FLAIR magnetic resonance.
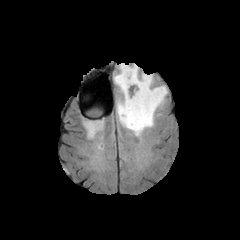
T1-weighted MRI.
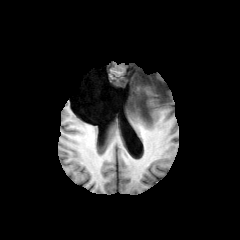
Post-contrast T1-weighted MR.
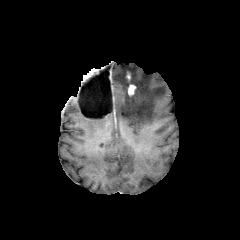
T2-weighted MRI.
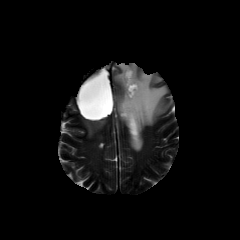
Edema = 113, 64, 167, 136.
Enhancing tumor = 128, 84, 135, 95.
Non-enhancing tumor core = 124, 76, 137, 98.